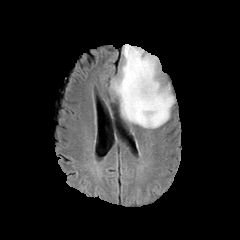
FLAIR MR.
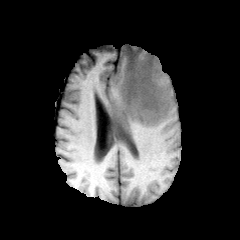
Same slice, T1-weighted MRI.
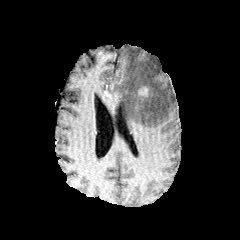
Same slice, post-contrast T1-weighted magnetic resonance.
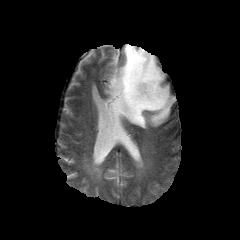
T2-weighted MR image.
240x240
Segmented structures:
- enhancing tumor: box=[137, 86, 149, 97]
- edema: box=[109, 44, 175, 128]